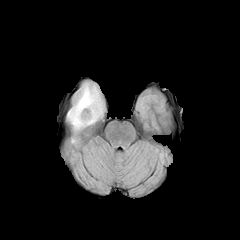
FLAIR MRI.
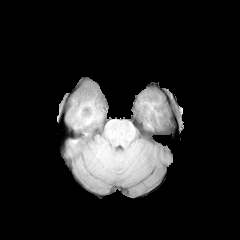
T1-weighted MRI of the same slice.
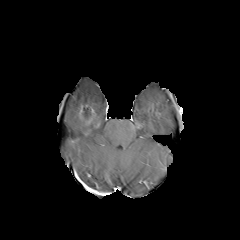
Post-contrast T1-weighted magnetic resonance.
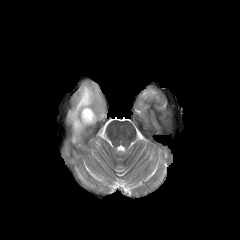
T2-weighted magnetic resonance.
240x240
edema:
  - 67, 82, 104, 131
non-enhancing_tumor_core:
  - 79, 104, 95, 122